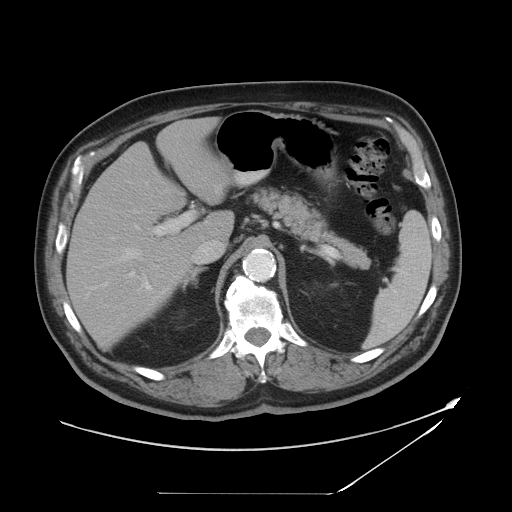

Image size 512x512 | CT
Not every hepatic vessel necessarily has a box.
hepatic vessel: (147, 238, 149, 239), (138, 276, 151, 290), (108, 248, 111, 251), (152, 287, 167, 302), (85, 283, 108, 289), (129, 271, 134, 278), (147, 228, 149, 231), (186, 261, 188, 262), (169, 280, 172, 283), (113, 249, 116, 250), (110, 260, 113, 261), (115, 248, 142, 263), (134, 224, 138, 228), (122, 313, 125, 316) | liver tumor: (211, 183, 222, 200)